Head. Image size 240x240.
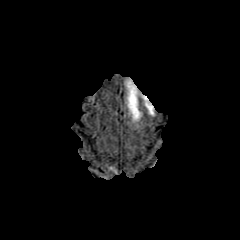
FLAIR MR image.
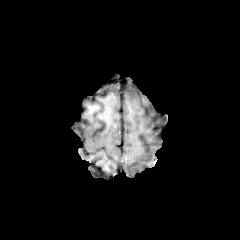
T1-weighted MR image.
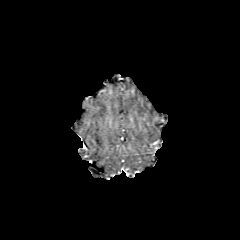
Post-contrast T1-weighted MRI of the same slice.
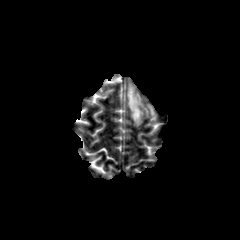
Same slice, T2-weighted magnetic resonance.
Edema: bbox(127, 81, 140, 119).